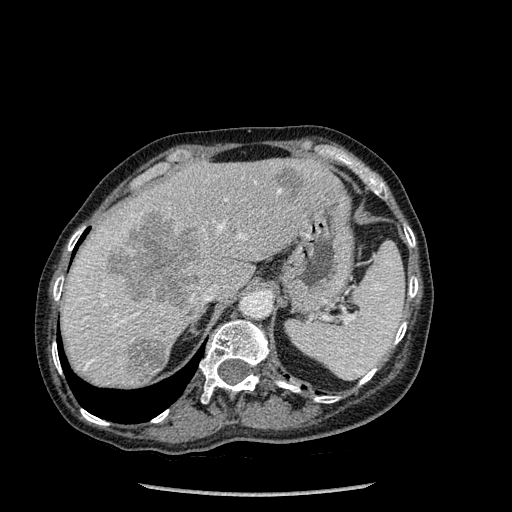
CT slice | 512x512 px | Abdomen
Lung — 58, 343, 200, 423.
Liver — 61, 158, 342, 388.
Bone — 68, 228, 83, 251; 359, 368, 376, 384; 314, 396, 339, 403; 408, 276, 418, 297; 80, 409, 108, 425; 53, 276, 63, 300; 275, 381, 300, 391; 371, 180, 387, 198; 151, 409, 168, 422; 393, 322, 406, 344; 404, 225, 415, 247; 52, 342, 61, 373; 199, 320, 268, 403.
Focal liver lesion — 126, 338, 164, 377; 276, 166, 304, 200; 106, 211, 200, 308.